Computed tomography; Abdomen; Field of view 380 mm wide, 2.50 mm slice spacing

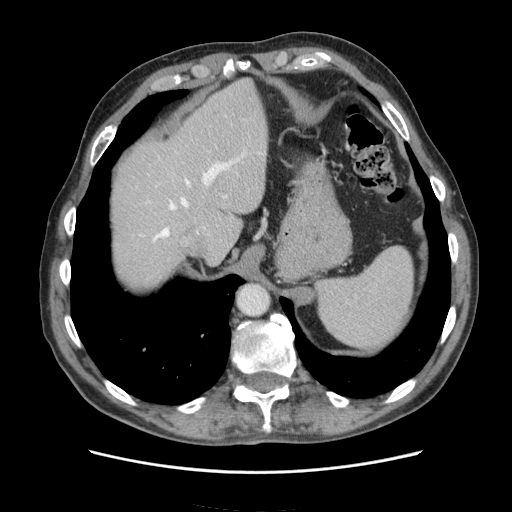

* spleen: box=[317, 248, 413, 348]